FLAIR MR image.
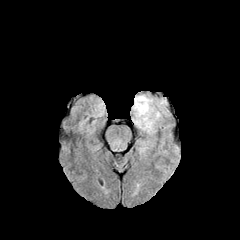
T1-weighted magnetic resonance.
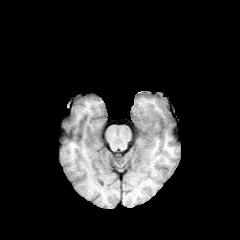
Post-contrast T1-weighted MR image.
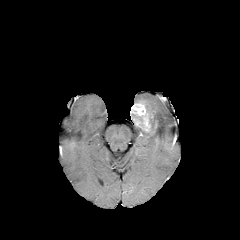
T2-weighted MRI.
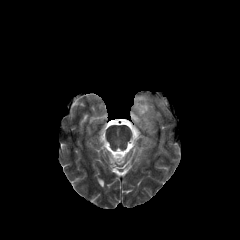
Head.
enhancing tumor: (132, 103, 149, 130) | non-enhancing tumor core: (136, 100, 157, 132), (132, 113, 146, 129) | edema: (134, 94, 169, 121), (137, 140, 155, 156)